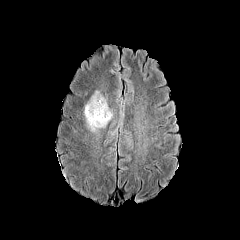
FLAIR MR.
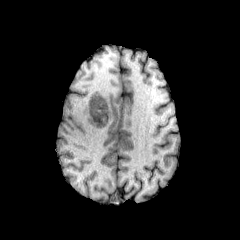
T1-weighted MRI of the same slice.
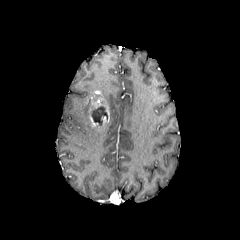
Same slice, post-contrast T1-weighted magnetic resonance.
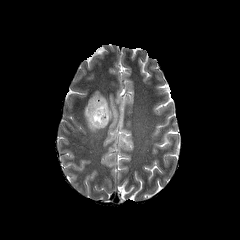
T2-weighted magnetic resonance.
Head. 240x240.
* edema: <box>84,102,100,131</box>
* non-enhancing tumor core: <box>89,94,107,128</box>
* enhancing tumor: <box>90,90,104,108</box>, <box>101,105,109,125</box>